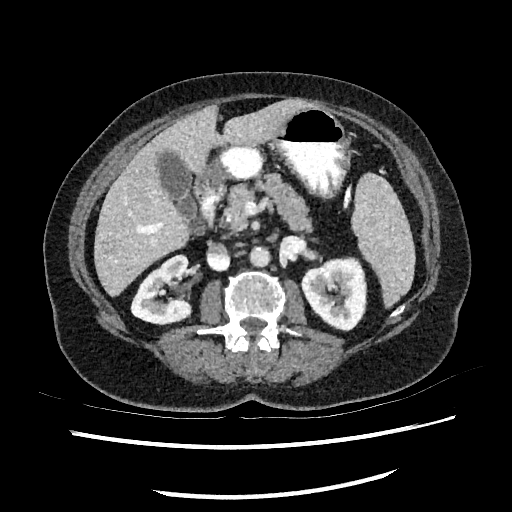 CT scan slice. Annotated regions:
• liver: (94, 98, 307, 297)
• hepatic lesion: (101, 241, 114, 254)
• kidney: (132, 255, 189, 323), (302, 260, 364, 329)